CT slice, Field of view 434x434 mm

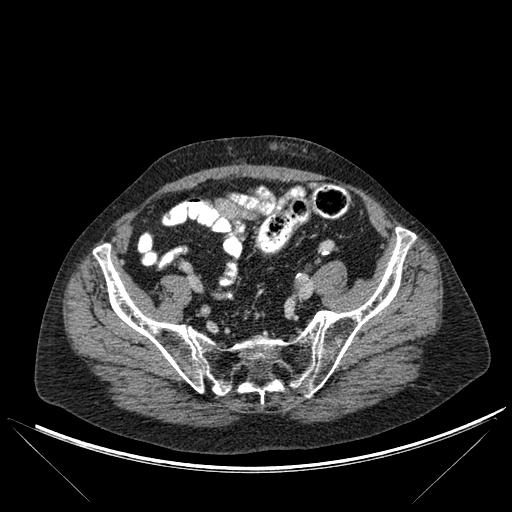 2 bone regions are bounded by 93, 227, 416, 396; 238, 378, 283, 402.